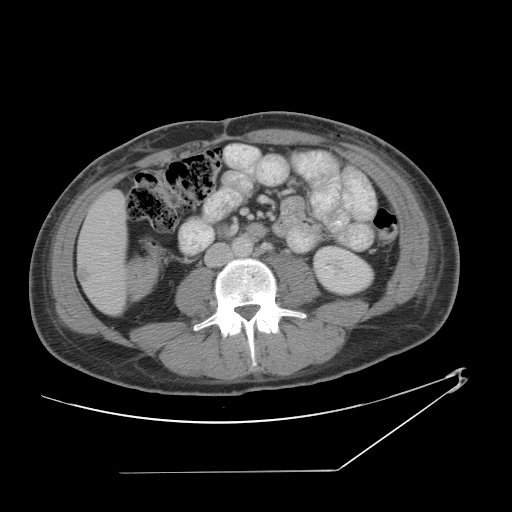 Abdomen | CT
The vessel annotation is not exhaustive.
Liver tumor: left=78, top=269, right=91, bottom=281.
Hepatic vessel: left=105, top=253, right=107, bottom=255.